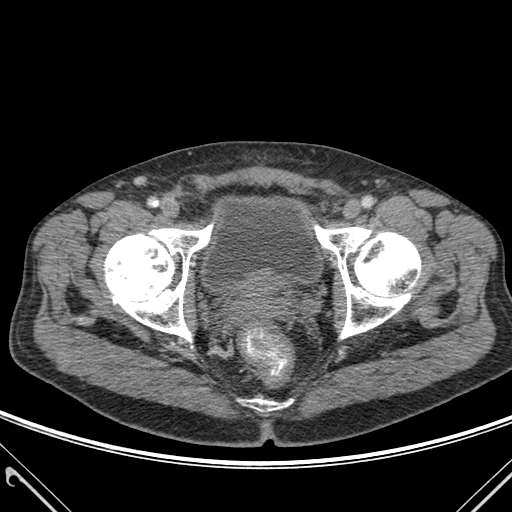
Image size 512x512. CT.
Bone = 314, 226, 420, 338; 104, 225, 212, 341; 249, 399, 283, 410.